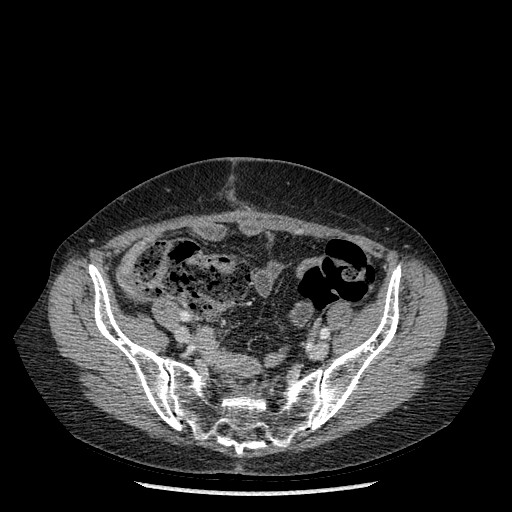
CT scan slice
<segmentation>
  <bone>[217,435,266,456], [88,264,401,447]</bone>
</segmentation>